FLAIR MR.
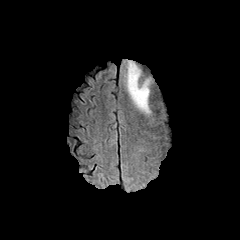
T1-weighted magnetic resonance.
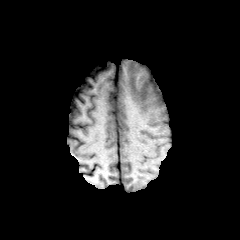
Post-contrast T1-weighted MR.
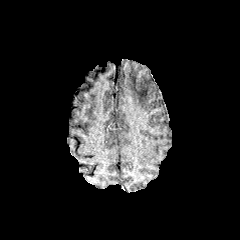
T2-weighted MR.
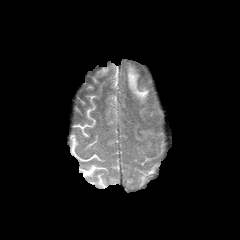
The edema lies within <box>127,63,149,111</box>.